Abdomen; Slice 320/366; CT image; 512x512
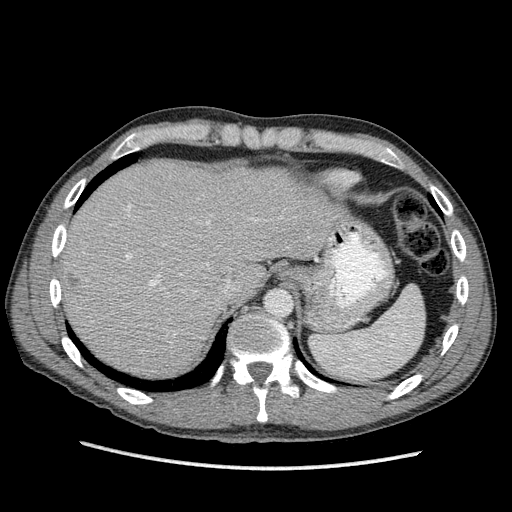
Liver: bounding box {"x1": 57, "y1": 159, "x2": 340, "y2": 378}.
Focal liver lesion: bounding box {"x1": 66, "y1": 272, "x2": 78, "y2": 288}.